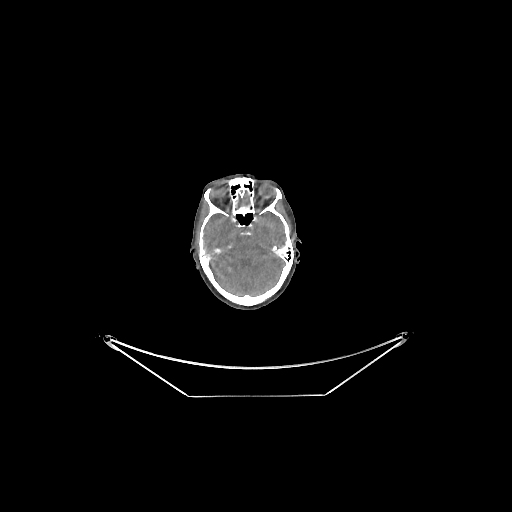 Head. Computed tomography. Annotated regions:
- brain: (x1=203, y1=211, x2=286, y2=296), (x1=236, y1=191, x2=250, y2=209)